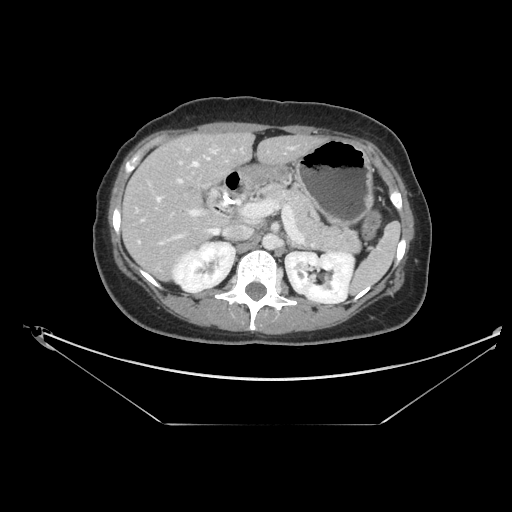 CT slice. 512x512 px. The pancreas is at (257, 184, 361, 253).